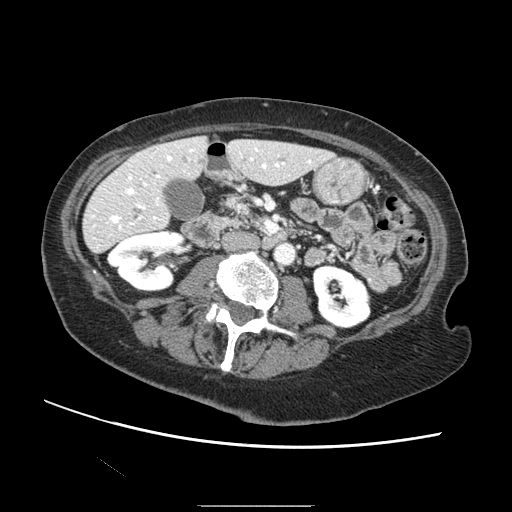

Image size 512x512. CT. Pancreas: bounding box <bbox>220, 196, 258, 227</bbox>.